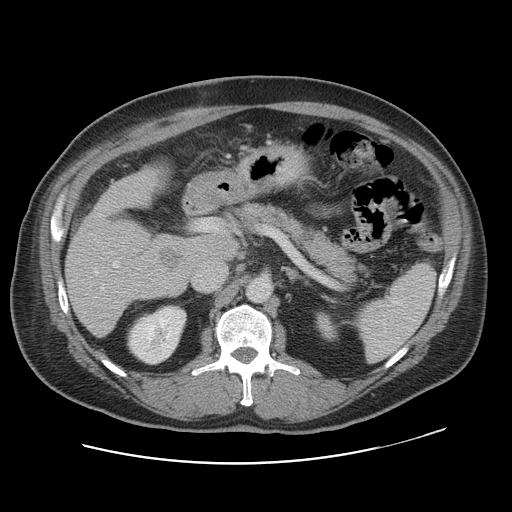 Image size 512x512; CT slice
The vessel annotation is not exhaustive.
{
  "liver_tumor": [
    "bbox=[158, 246, 182, 273]"
  ],
  "hepatic_vessel": [
    "bbox=[153, 261, 155, 262]",
    "bbox=[113, 261, 118, 267]",
    "bbox=[142, 257, 144, 259]",
    "bbox=[115, 278, 118, 286]",
    "bbox=[101, 283, 105, 291]"
  ]
}